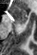

MRI | 37x55 px
<segmentation>
  <anterior_hippocampus><box>10,6,27,22</box></anterior_hippocampus>
  <posterior_hippocampus><box>18,23,24,23</box></posterior_hippocampus>
</segmentation>